Liver. Computed tomography. Slice index 385. 512x512 px.
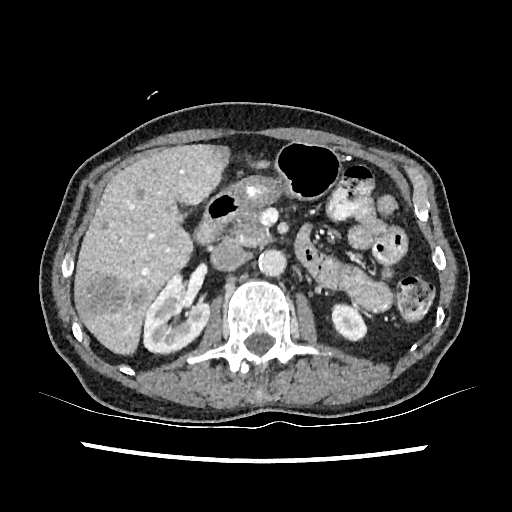 hepatic lesion: [129,287,146,310], [75,274,125,317], [209,145,228,164], [99,220,108,229] | kidney: [144,275,209,352], [332,305,366,339] | liver: [74,144,226,353], [255,161,270,168]